Image size 240x240
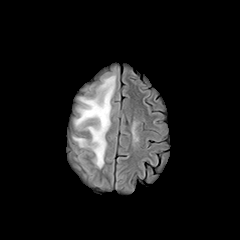
FLAIR MRI.
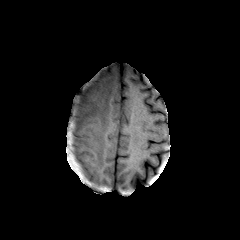
T1-weighted MR image.
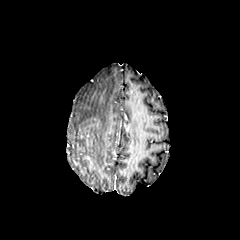
Post-contrast T1-weighted magnetic resonance of the same slice.
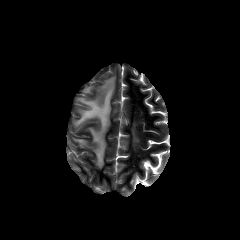
T2-weighted MR of the same slice.
2 edema regions appear at [74, 137, 86, 147], [75, 75, 115, 167].